Abdomen; Computed tomography

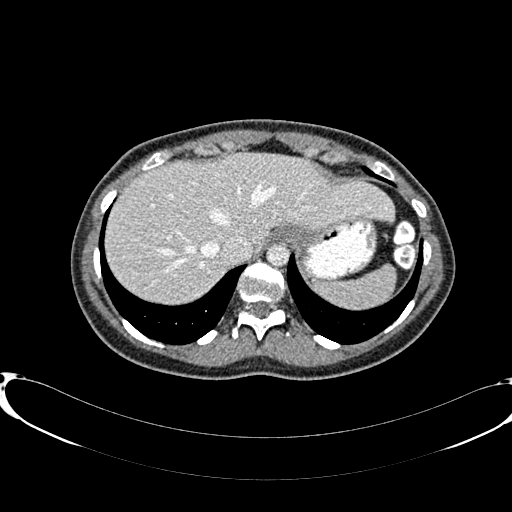

Liver at x1=106 y1=153 x2=394 y2=304.